FLAIR MR.
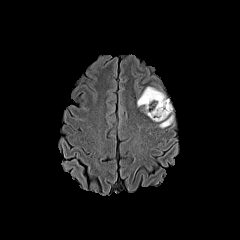
T1-weighted MR.
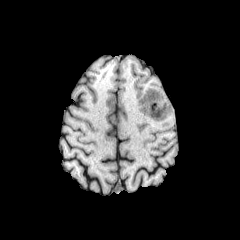
Post-contrast T1-weighted MR.
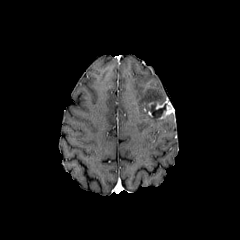
T2-weighted magnetic resonance.
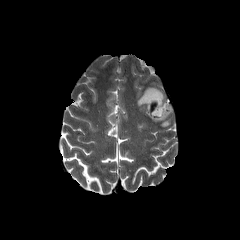
Head
Findings:
- enhancing tumor: left=158, top=99, right=172, bottom=119; left=144, top=101, right=163, bottom=116
- edema: left=137, top=87, right=166, bottom=105; left=160, top=115, right=172, bottom=126
- non-enhancing tumor core: left=151, top=104, right=166, bottom=118